Field of view 240x240 mm. Head. 240x240.
FLAIR MR.
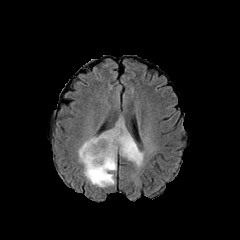
T1-weighted MRI.
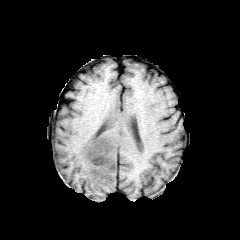
Post-contrast T1-weighted MR image.
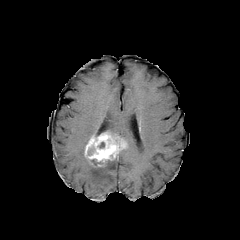
T2-weighted MR image.
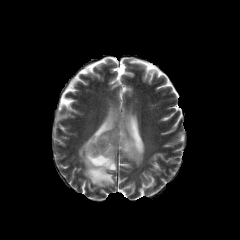
Enhancing tumor — (84,133,127,166).
Edema — (104,114,144,166), (77,134,116,188).